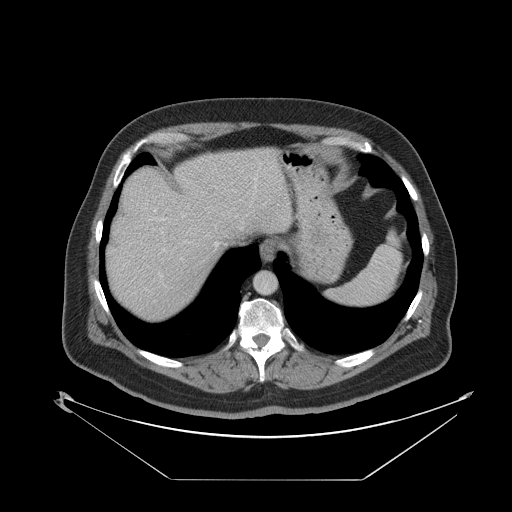

CT scan slice. Image size 512x512. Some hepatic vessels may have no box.
4 hepatic vessel regions appear at x1=240 y1=227 x2=242 y2=229, x1=159 y1=218 x2=162 y2=220, x1=154 y1=209 x2=156 y2=211, x1=215 y1=241 x2=219 y2=247.